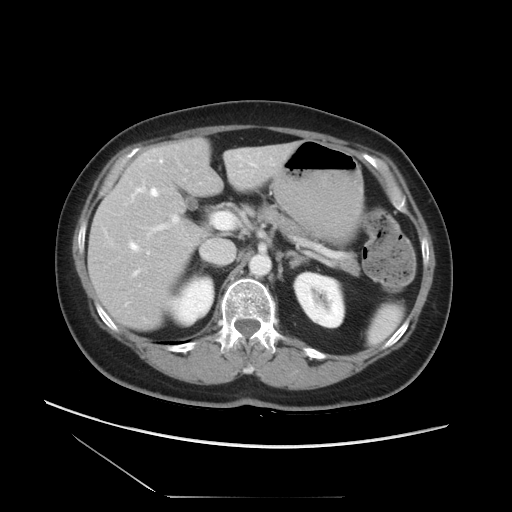

512x512 px, CT slice
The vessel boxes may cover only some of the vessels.
Hepatic vessel at bbox(148, 189, 157, 196); bbox(134, 271, 138, 275); bbox(159, 160, 162, 162); bbox(236, 154, 255, 166); bbox(105, 231, 106, 234); bbox(131, 185, 145, 198); bbox(172, 217, 178, 223); bbox(151, 224, 166, 232); bbox(130, 243, 139, 252); bbox(213, 213, 233, 230).